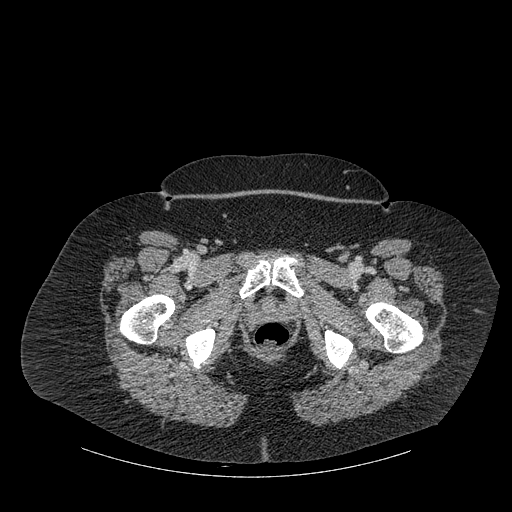

Computed tomography
Annotated regions:
• bone: bbox(186, 328, 214, 367); bbox(120, 294, 174, 343); bbox(325, 330, 352, 368); bbox(366, 302, 422, 352); bbox(239, 257, 303, 298)